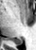

36x50; MRI slice; Hippocampus
<segmentation>
  <posterior_hippocampus>bbox(12, 38, 22, 44)</posterior_hippocampus>
</segmentation>